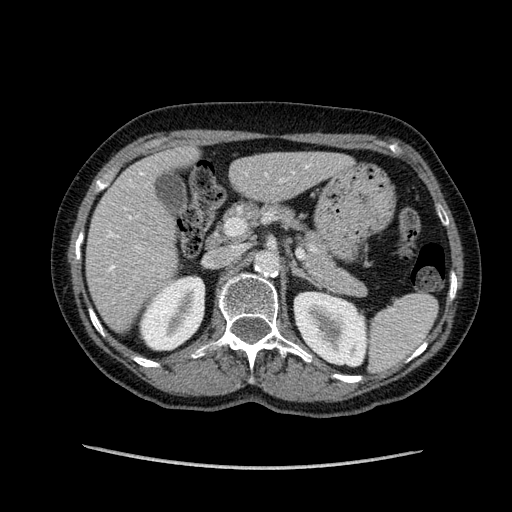
CT
2 liver regions are bounded by l=232, t=152, r=339, b=198; l=87, t=152, r=183, b=320. 2 kidney regions are bounded by l=294, t=292, r=365, b=365; l=142, t=277, r=204, b=349.